CT slice | Image width 396 mm | Slice 52 of 85
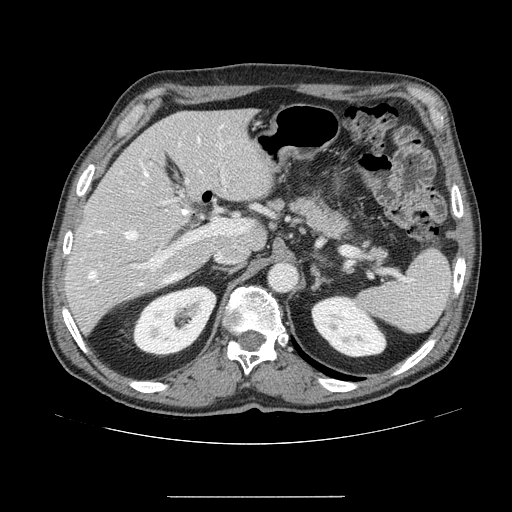
The pancreas is at 264 187 392 268.